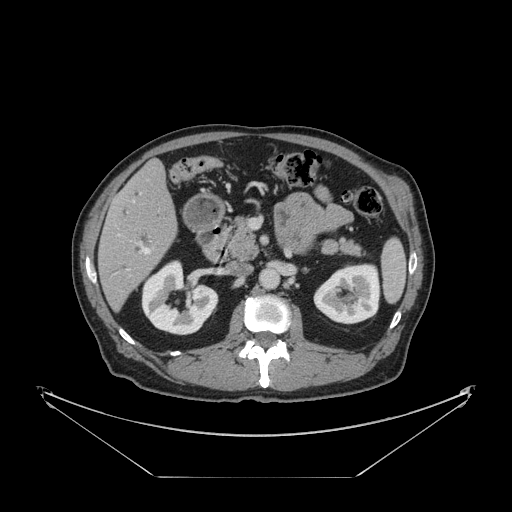

Computed tomography
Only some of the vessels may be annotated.
Hepatic vessel: bounding box (left=117, top=233, right=120, bottom=235), (left=138, top=242, right=149, bottom=253).